FLAIR MRI.
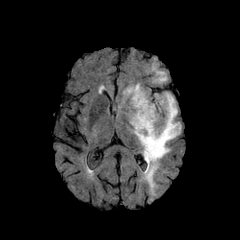
T1-weighted MR image.
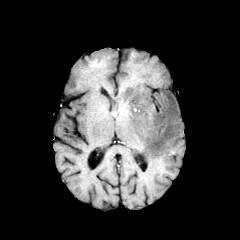
Post-contrast T1-weighted magnetic resonance.
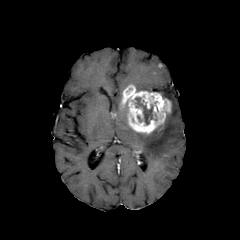
T2-weighted magnetic resonance.
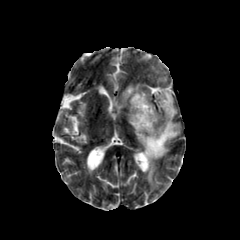
Enhancing tumor — {"x1": 122, "y1": 85, "x2": 172, "y2": 134}.
Non-enhancing tumor core — {"x1": 143, "y1": 105, "x2": 152, "y2": 124}.
Edema — {"x1": 134, "y1": 91, "x2": 181, "y2": 186}, {"x1": 156, "y1": 70, "x2": 167, "y2": 82}.